FLAIR magnetic resonance.
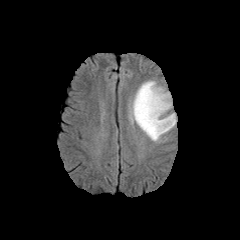
T1-weighted MR.
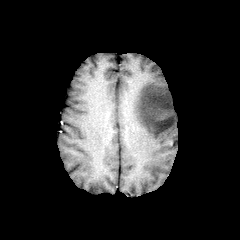
Post-contrast T1-weighted MR image.
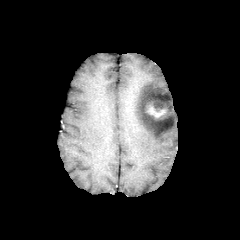
T2-weighted MR image.
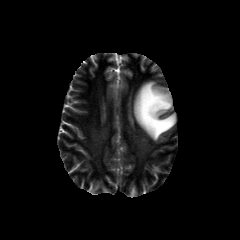
Edema: <box>130,79,176,143</box>.
Enhancing tumor: <box>147,106,166,117</box>.